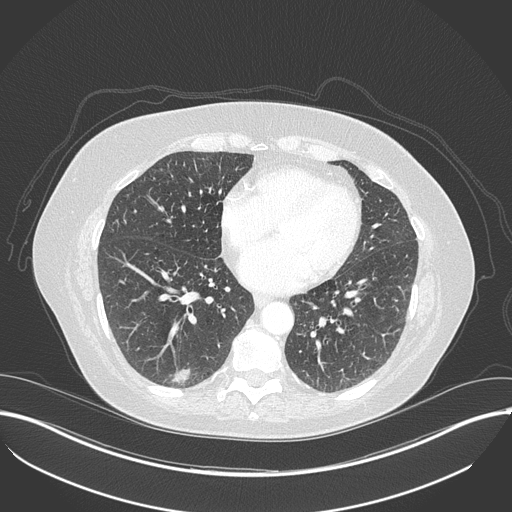
CT. Chest. 512x512 px. Segmented structures:
* lung tumor: bbox(168, 366, 190, 387)